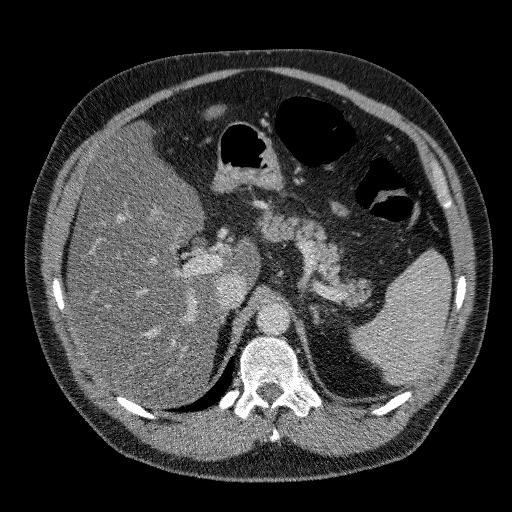 CT. Abdomen. Image size 512x512.
The liver lies within bbox(67, 123, 259, 407).